Image width 370 mm, CT image 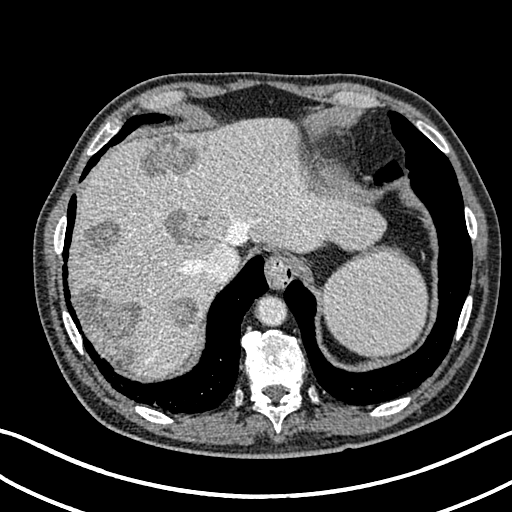
6 hepatic lesion regions appear at [x1=169, y1=298, x2=197, y2=328], [x1=141, y1=137, x2=197, y2=176], [x1=76, y1=287, x2=142, y2=340], [x1=164, y1=208, x2=207, y2=245], [x1=85, y1=220, x2=120, y2=252], [x1=115, y1=348, x2=134, y2=368]. The liver is at [x1=69, y1=117, x2=384, y2=378].